Field of view 312x312 mm; CT scan slice; Slice 67 of 81
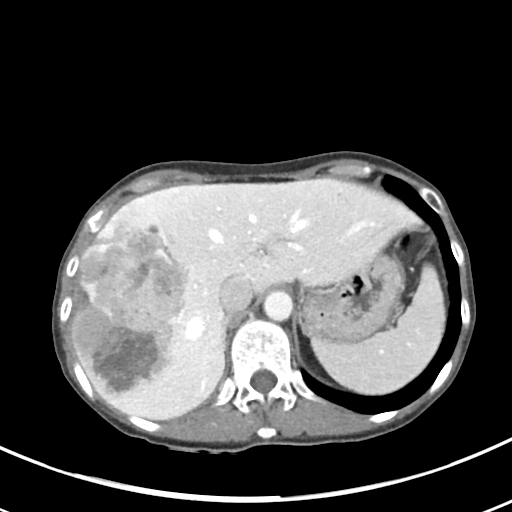

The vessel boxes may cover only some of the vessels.
Liver tumor: [x1=74, y1=217, x2=192, y2=398].
Hepatic vessel: [x1=288, y1=243, x2=301, y2=248], [x1=209, y1=229, x2=222, y2=242], [x1=187, y1=318, x2=202, y2=338].